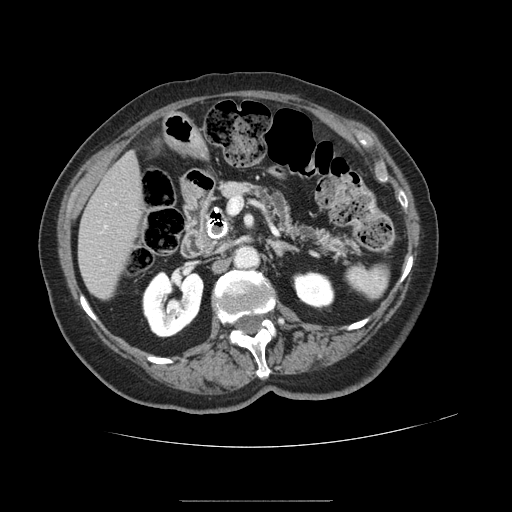 Image size 512x512; Abdomen; CT image

Pancreas: bounding box 218,180,359,258.